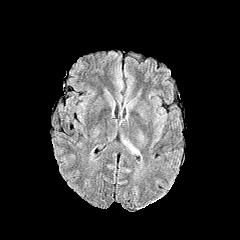
FLAIR MR image.
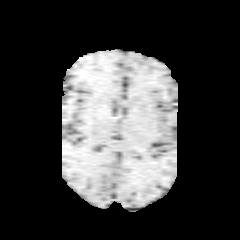
T1-weighted MR image of the same slice.
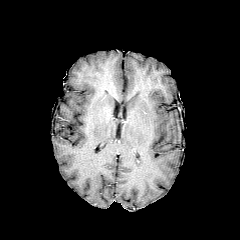
Post-contrast T1-weighted MR image.
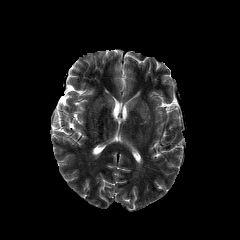
T2-weighted MRI.
Head.
Findings:
- edema: {"x1": 124, "y1": 100, "x2": 133, "y2": 109}, {"x1": 122, "y1": 138, "x2": 139, "y2": 154}